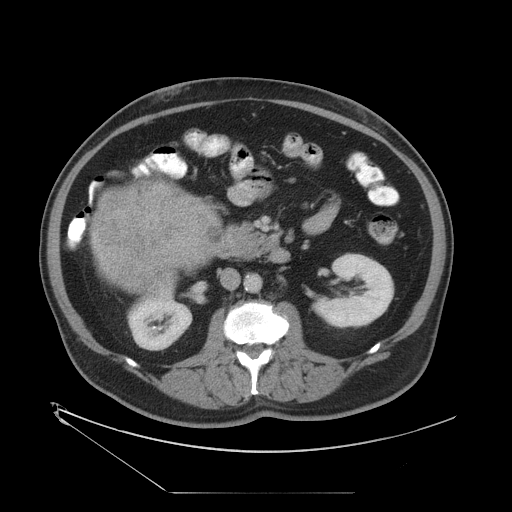

Abdomen. CT slice.

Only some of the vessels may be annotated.
Liver tumor: bounding box l=92, t=182, r=220, b=292.